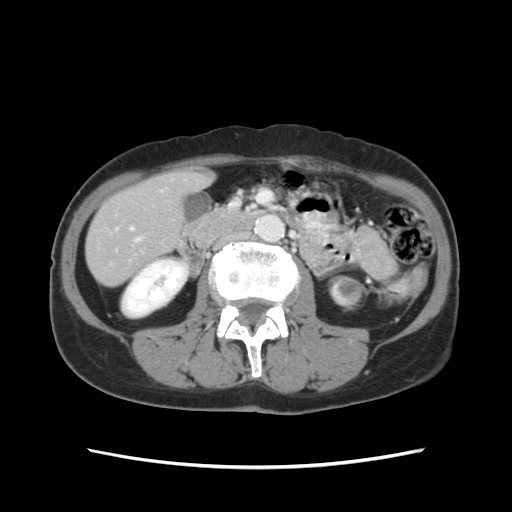 Abdomen, 512x512 px, CT scan slice
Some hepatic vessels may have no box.
Hepatic vessel: (130, 227, 132, 230), (135, 238, 139, 241).